T2-weighted MRI.
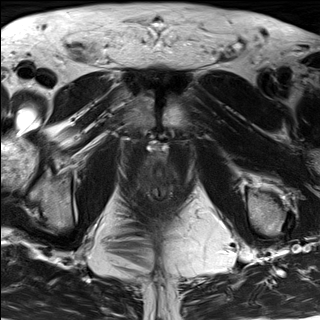
ADC MRI.
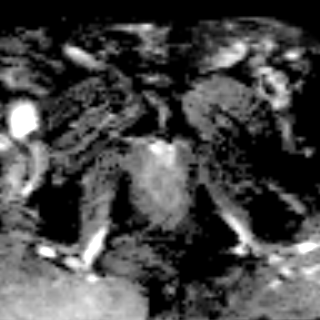
320x320. Pelvis.
<segmentation>
  <prostate_transition_zone>[x1=155, y1=165, x2=165, y2=175]</prostate_transition_zone>
</segmentation>